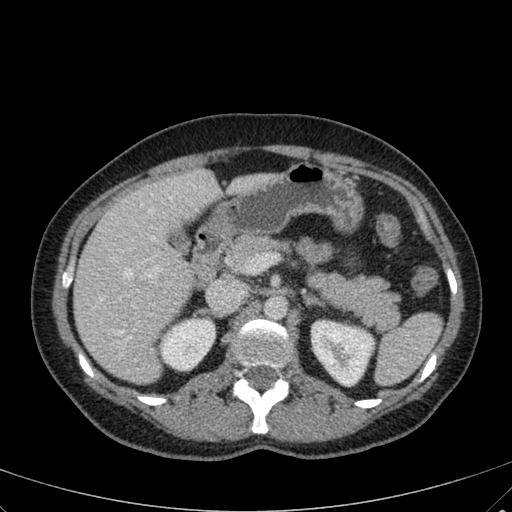
CT image | Abdomen
Segmented structures:
• liver: (74, 167, 223, 382), (219, 295, 237, 306), (225, 173, 283, 198)
• kidney: (161, 319, 214, 369), (312, 321, 373, 384)